CT; Liver; 512x512

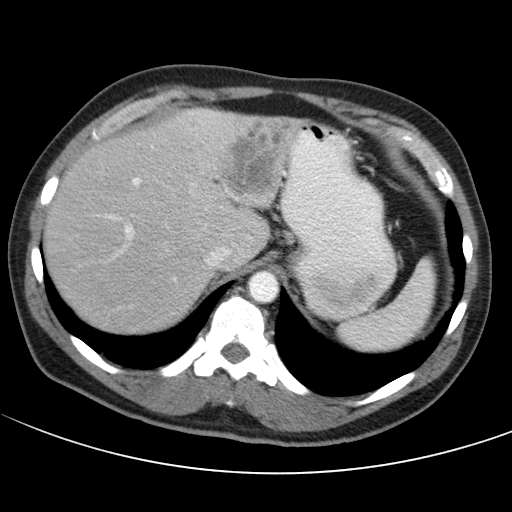

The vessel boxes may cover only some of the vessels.
hepatic_vessel:
  - bbox(206, 247, 228, 268)
  - bbox(106, 215, 117, 218)
  - bbox(133, 178, 138, 183)
  - bbox(124, 225, 132, 236)
  - bbox(233, 196, 237, 199)
liver_tumor:
  - bbox(280, 122, 289, 130)
  - bbox(229, 123, 275, 193)
  - bbox(211, 177, 222, 186)